512x512 px, Slice 120 of 156, CT, Field of view 428 mm wide, 3.00 mm slice spacing
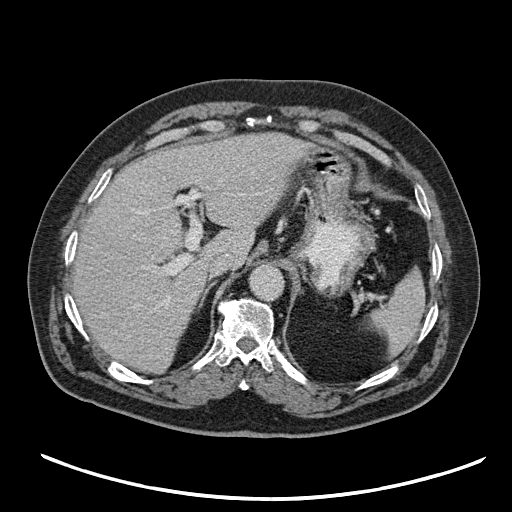 The spleen is located at <bbox>370, 271, 425, 354</bbox>.